512x512, Liver, CT image 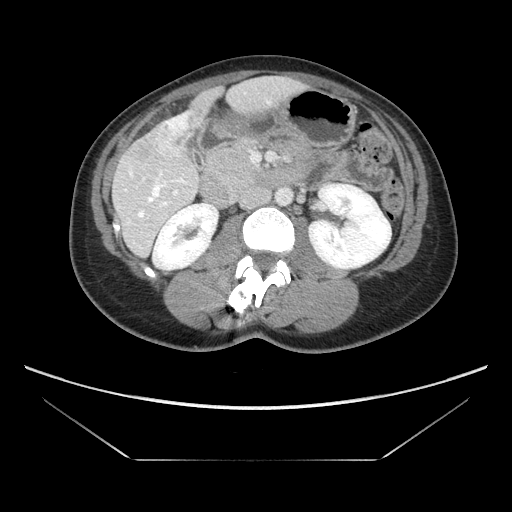 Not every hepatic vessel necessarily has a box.
liver tumor: 155:113:198:152